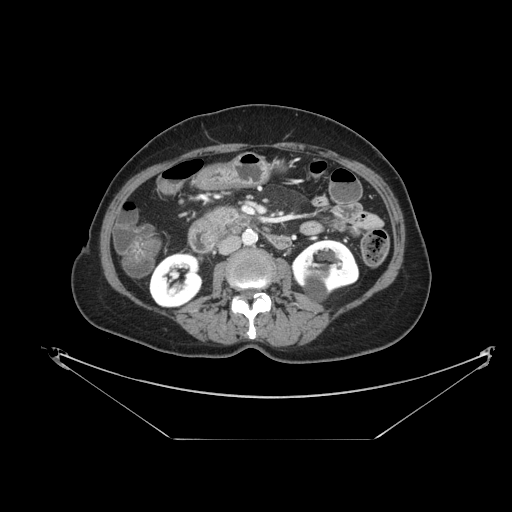
CT
pancreas:
  - left=207, top=207, right=240, bottom=236